CT | Field of view 360x360 mm | Pelvis 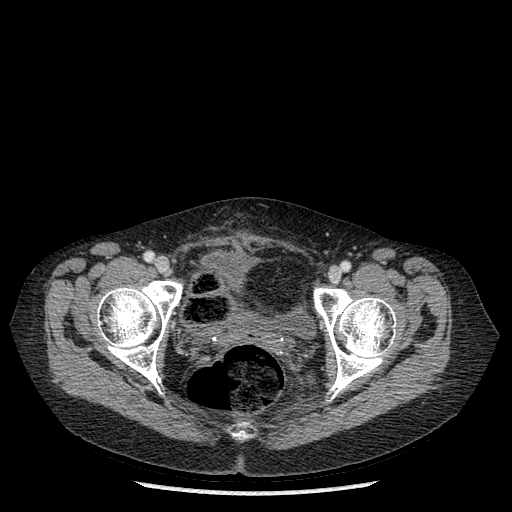 The urinary bladder is at <bbox>197, 249, 297, 345</bbox>. 3 bone regions are bounded by <bbox>233, 430, 248, 440</bbox>, <bbox>95, 279, 182, 393</bbox>, <bbox>313, 287, 396, 400</bbox>.